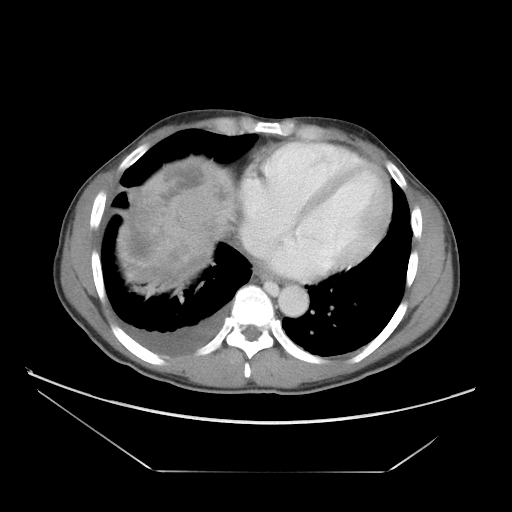
Liver; CT image
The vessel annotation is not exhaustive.
The liver tumor is bounded by (x1=118, y1=161, x2=238, y2=276).